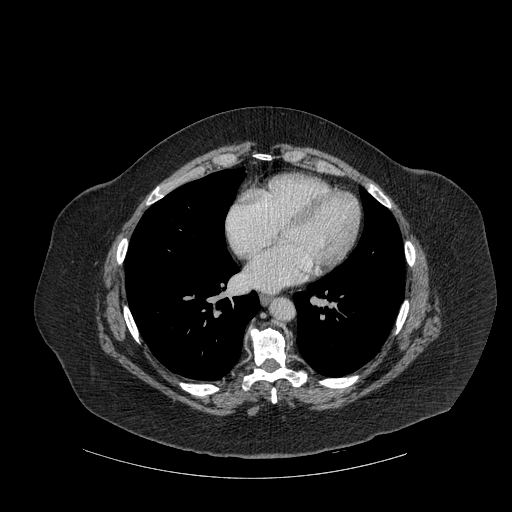 CT image

11 bone regions appear at bbox(153, 187, 162, 201); bbox(124, 307, 138, 341); bbox(271, 388, 276, 402); bbox(180, 383, 218, 395); bbox(396, 301, 408, 333); bbox(117, 239, 127, 263); bbox(242, 328, 306, 389); bbox(320, 376, 357, 388); bbox(255, 154, 270, 159); bbox(380, 197, 390, 207); bbox(405, 242, 415, 265). 2 lung regions are located at bbox(125, 168, 259, 380); bbox(293, 189, 404, 376).